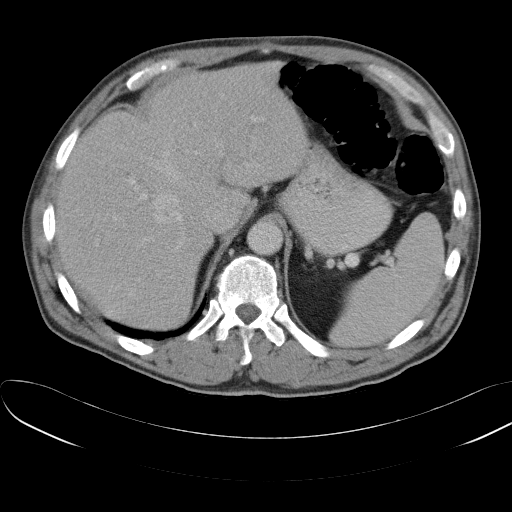

Abdomen | CT slice
Spleen at x1=331 y1=215 x2=445 y2=345.